CT slice 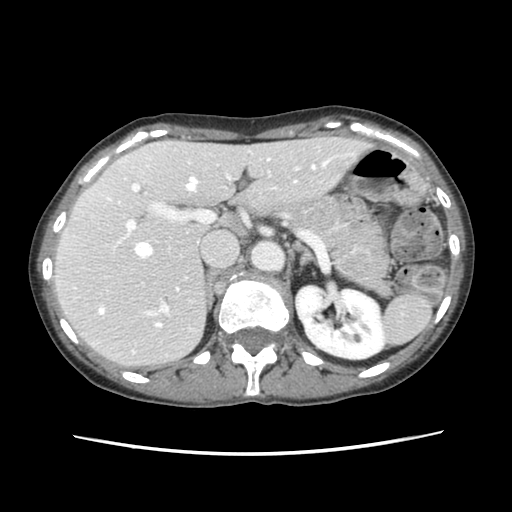

* spleen: (x1=381, y1=296, x2=431, y2=345)